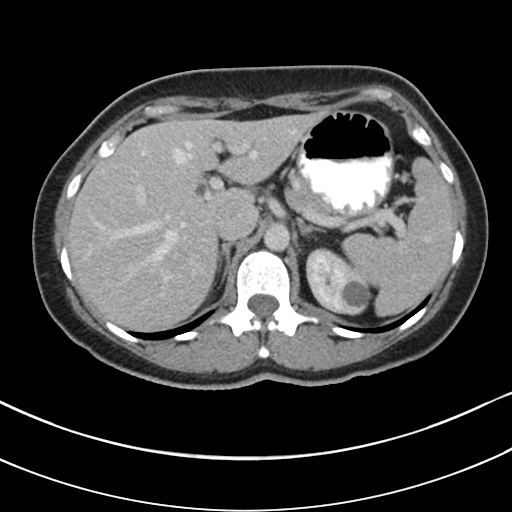
CT slice
- pancreas: 292:177:330:216